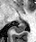 MR, Image size 36x42, Hippocampus

The posterior hippocampus is at x1=11, y1=21, x2=25, y2=32.